Field of view 432x432 mm; Image size 512x512; Computed tomography 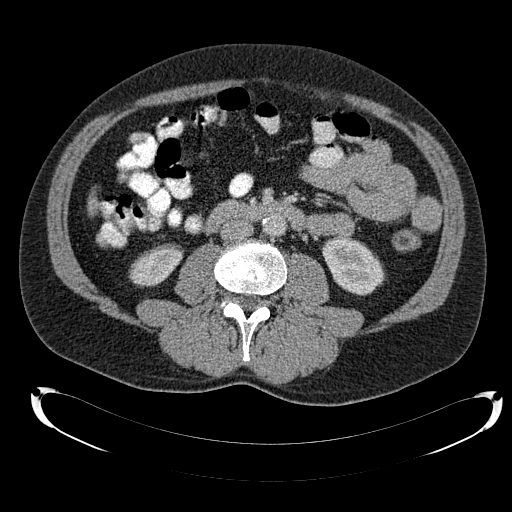
{"kidney": ["region(130, 248, 181, 285)", "region(323, 236, 383, 294)"], "liver": ["region(89, 199, 95, 208)"]}